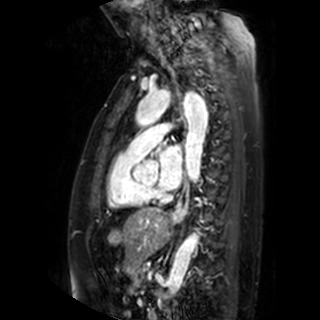

MR image. Cardiac.
The left atrium lies within left=159, top=144, right=181, bottom=190.